FLAIR magnetic resonance.
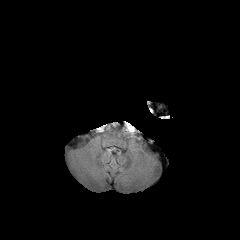
T1-weighted magnetic resonance.
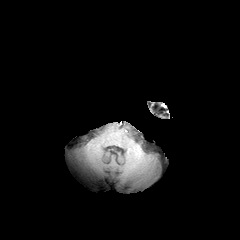
Post-contrast T1-weighted MR image.
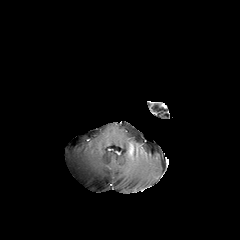
T2-weighted MR image.
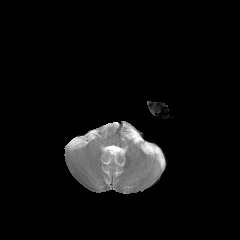
Image size 240x240
edema:
  - l=105, t=146, r=119, b=156
  - l=124, t=125, r=133, b=138